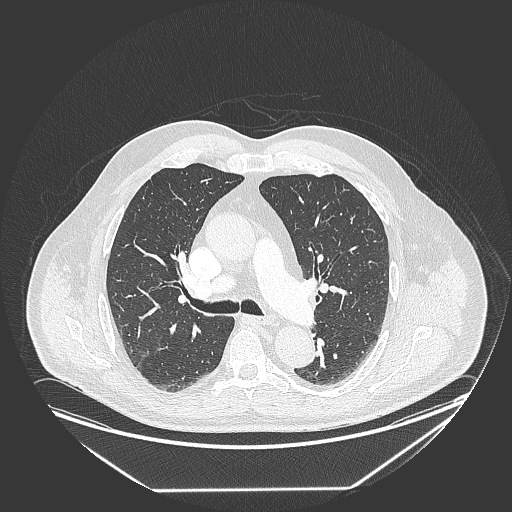

Computed tomography | Thorax

Findings:
• lung tumor: l=138, t=350, r=148, b=357